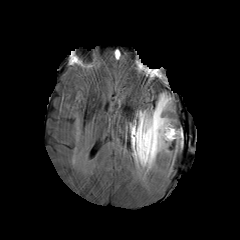
FLAIR MR image.
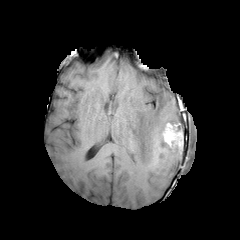
T1-weighted MRI of the same slice.
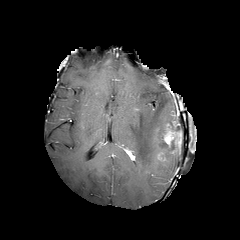
Post-contrast T1-weighted MR image of the same slice.
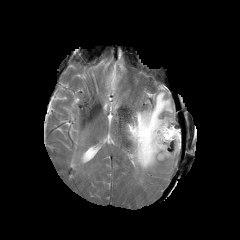
T2-weighted MR image.
Brain; 240x240
Annotated regions:
• enhancing tumor: box(164, 124, 179, 144)
• edema: box(127, 92, 181, 171)
• non-enhancing tumor core: box(169, 138, 179, 148)